CT, Slice index 39

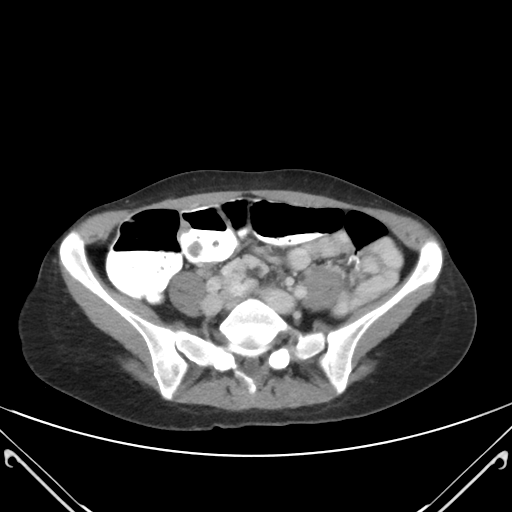

colon_tumor:
  - x1=187 y1=241 x2=202 y2=257
  - x1=179 y1=221 x2=190 y2=233